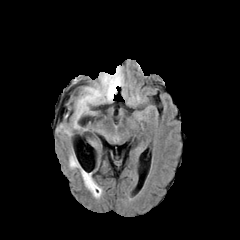
FLAIR MRI.
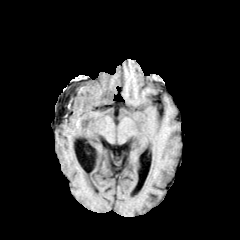
Same slice, T1-weighted MR.
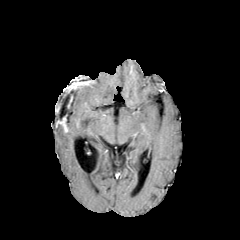
Post-contrast T1-weighted MR.
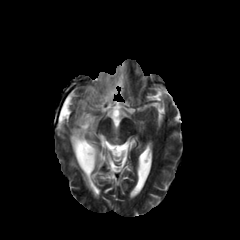
Same slice, T2-weighted MR image.
2 edema regions are located at x1=69, y1=155, x2=101, y2=198; x1=73, y1=68, x2=125, y2=128.